Brain; Slice 95 of 155; Image size 240x240
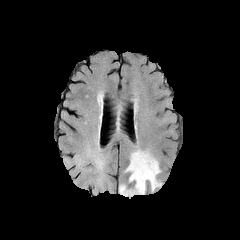
FLAIR magnetic resonance.
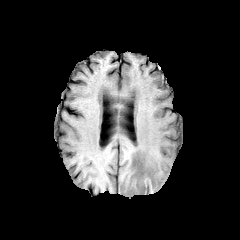
Same slice, T1-weighted MR image.
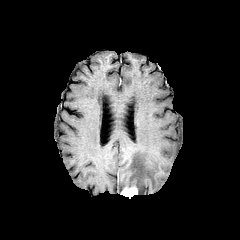
Same slice, post-contrast T1-weighted MR.
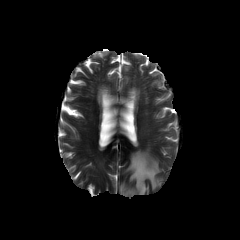
Same slice, T2-weighted MR.
Enhancing tumor — <bbox>121, 186, 137, 196</bbox>.
Edema — <bbox>125, 150, 161, 194</bbox>.